Brain, Image size 240x240, Slice index 108
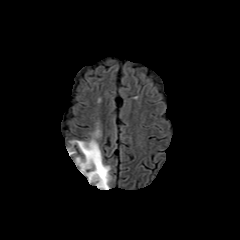
FLAIR magnetic resonance.
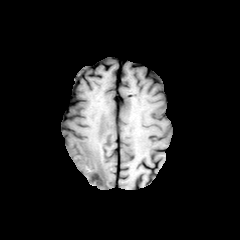
Same slice, T1-weighted magnetic resonance.
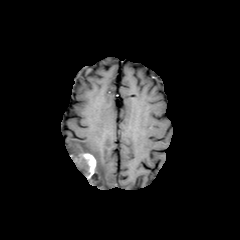
Post-contrast T1-weighted MR image of the same slice.
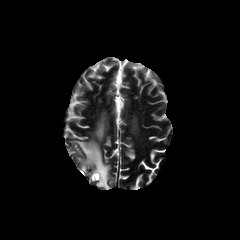
Same slice, T2-weighted magnetic resonance.
Edema at [x1=68, y1=139, x2=112, y2=188].
Enhancing tumor at [x1=81, y1=153, x2=96, y2=178].